CT slice. Slice index 314.
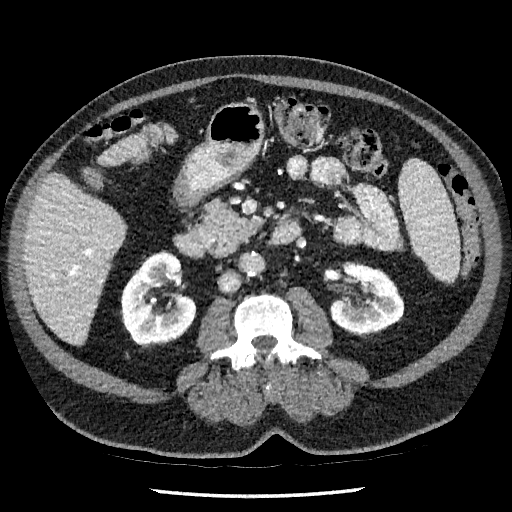
Liver = <bbox>98, 136, 144, 165</bbox>, <bbox>24, 174, 125, 345</bbox>.
Kidney = <bbox>331, 264, 403, 333</bbox>, <bbox>122, 253, 195, 343</bbox>, <bbox>329, 272, 338, 279</bbox>.